Hippocampus; 34x47 px; Magnetic resonance
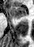
Anterior hippocampus: bounding box (10, 6, 26, 18).